CT.

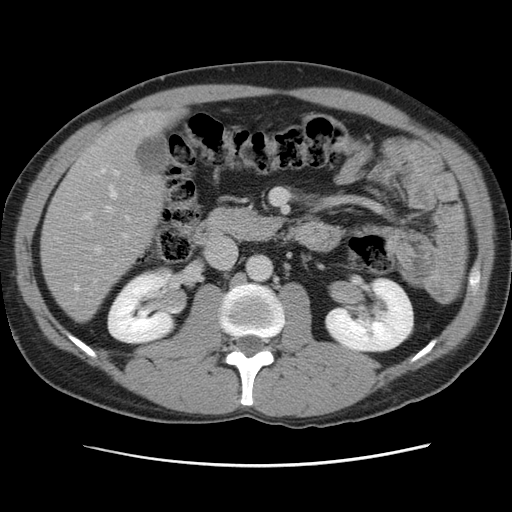

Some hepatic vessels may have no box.
Hepatic vessel at bbox=[84, 213, 91, 219]; bbox=[75, 285, 79, 290]; bbox=[115, 264, 116, 265]; bbox=[110, 186, 116, 198]; bbox=[107, 206, 111, 211]; bbox=[102, 169, 104, 172]; bbox=[126, 216, 129, 220]; bbox=[140, 121, 142, 122]; bbox=[96, 247, 101, 252]; bbox=[123, 234, 127, 237].